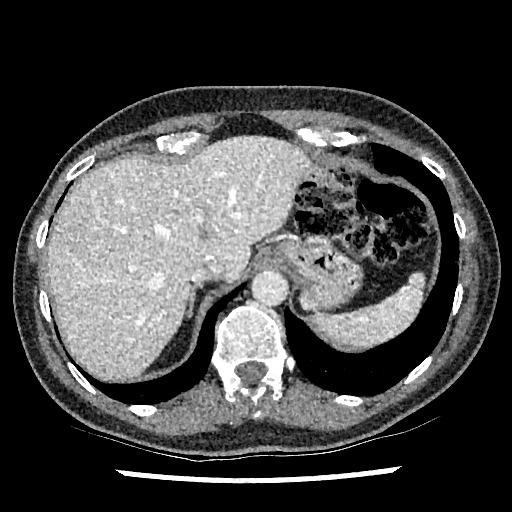
512x512. Abdomen. Computed tomography.
Liver — [47, 136, 317, 379].